Field of view 420x420 mm, 512x512 px, CT scan slice, Slice 55 of 146 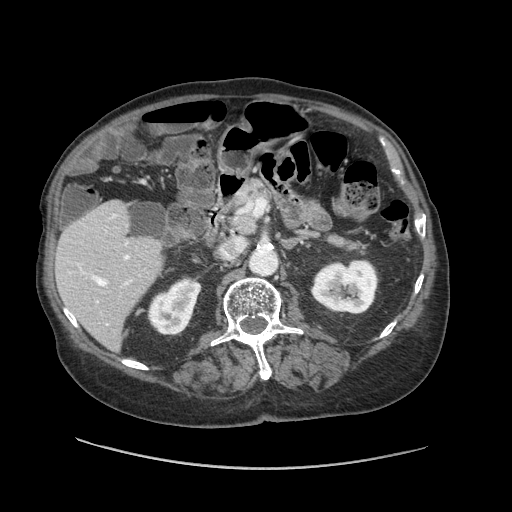 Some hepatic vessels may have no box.
3 hepatic vessel regions are bounded by (left=234, top=238, right=244, bottom=251), (left=221, top=248, right=232, bottom=258), (left=94, top=277, right=106, bottom=285).